FLAIR MR image.
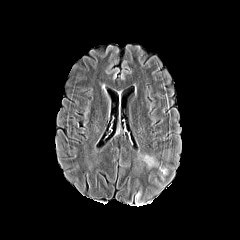
T1-weighted MR image.
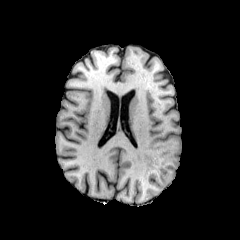
Post-contrast T1-weighted MR image.
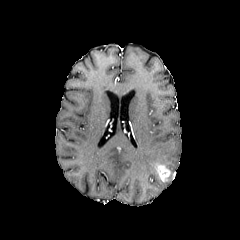
T2-weighted MRI.
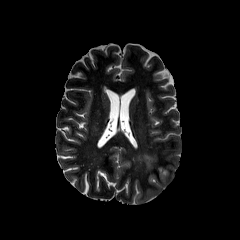
Brain
edema: bbox=[142, 153, 158, 169] | enhancing tumor: bbox=[153, 163, 169, 181]